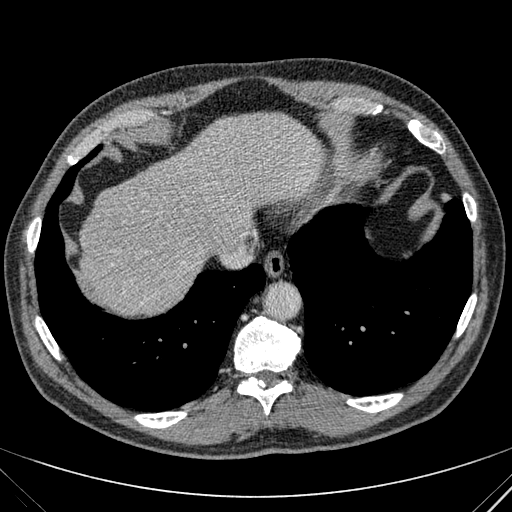

CT slice. Liver.
Liver at l=80, t=112, r=324, b=314.